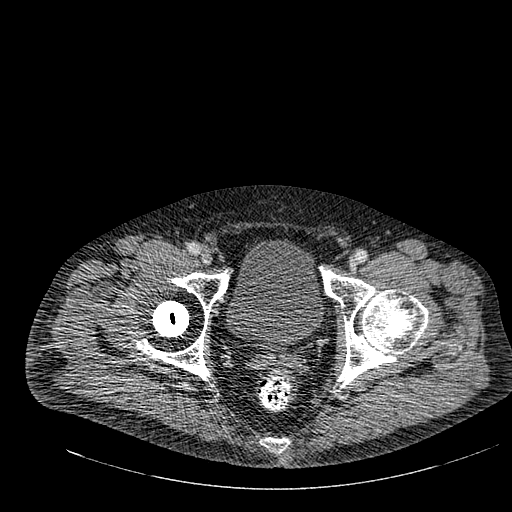

CT scan slice
{
  "urinary_bladder": [
    "(x1=226, y1=240, x2=324, y2=351)"
  ]
}